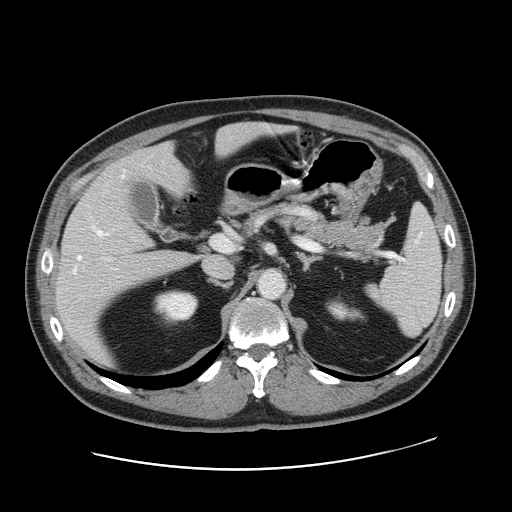

CT scan slice | Abdomen

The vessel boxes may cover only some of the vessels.
{"hepatic_vessel": ["l=121, t=170, r=124, b=177", "l=103, t=257, r=110, b=260", "l=164, t=143, r=169, b=147", "l=73, t=267, r=76, b=272", "l=217, t=144, r=221, b=152", "l=284, t=126, r=288, b=128", "l=183, t=253, r=188, b=259", "l=91, t=225, r=109, b=235", "l=267, t=125, r=269, b=131", "l=143, t=240, r=151, b=245", "l=218, t=127, r=226, b=134", "l=77, t=255, r=81, b=259"]}